CT slice | 512x512 px | Field of view 500 mm wide, 5.00 mm slice spacing

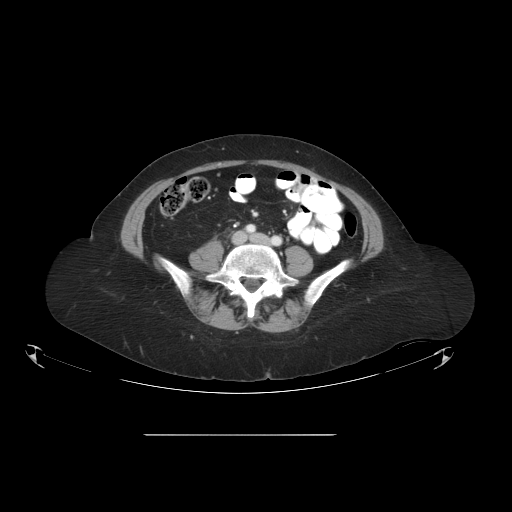 Colon tumor — 174:177:206:214.